Brain | Image width 240 mm
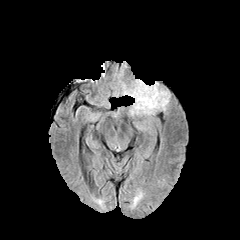
FLAIR MRI.
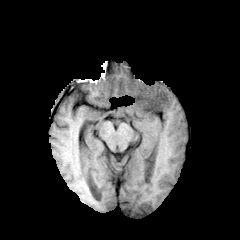
Same slice, T1-weighted MRI.
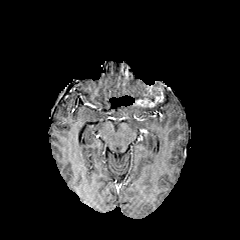
Same slice, post-contrast T1-weighted MR image.
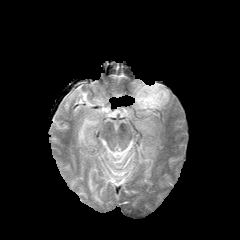
T2-weighted MRI of the same slice.
enhancing tumor: (x1=136, y1=83, x2=164, y2=107) | edema: (x1=135, y1=86, x2=170, y2=114), (x1=129, y1=79, x2=145, y2=99)